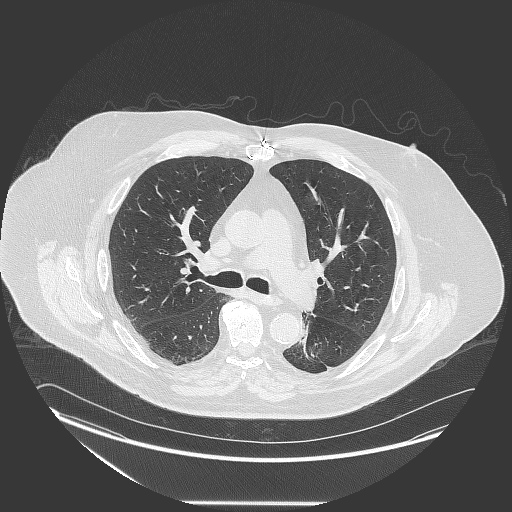
CT scan slice, Chest, 512x512 px
lung tumor: bbox(299, 310, 323, 361)